Brain; Slice 57/155
FLAIR MRI.
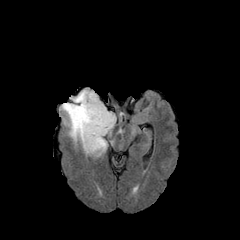
T1-weighted MR.
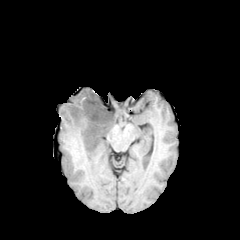
Post-contrast T1-weighted MR.
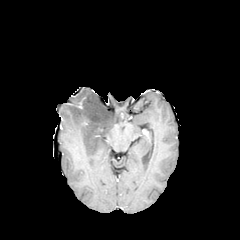
T2-weighted MRI.
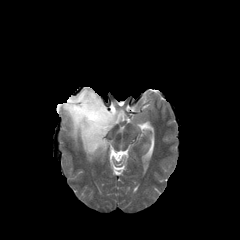
Edema — 60:89:116:156.
Non-enhancing tumor core — 67:97:111:140.